Image width 432 mm, Computed tomography, 512x512
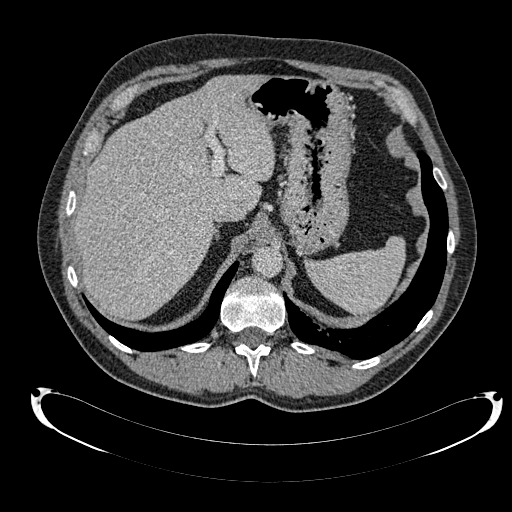

{"liver": ["region(74, 76, 274, 317)"]}